CT image. 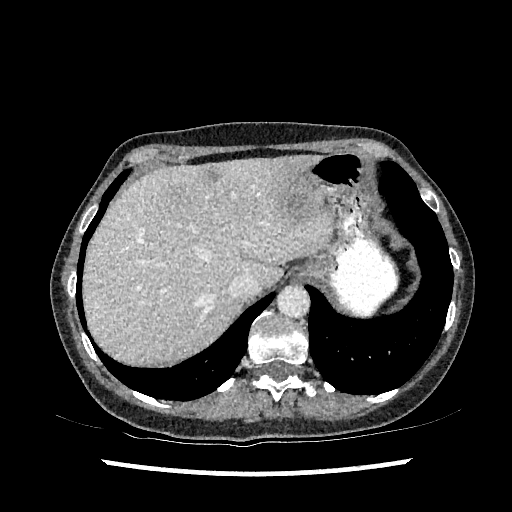

Liver — bbox(83, 156, 334, 363).
Hepatic lesion — bbox(169, 182, 190, 205); bbox(279, 158, 322, 223); bbox(204, 166, 220, 183).